CT scan slice, 512x512
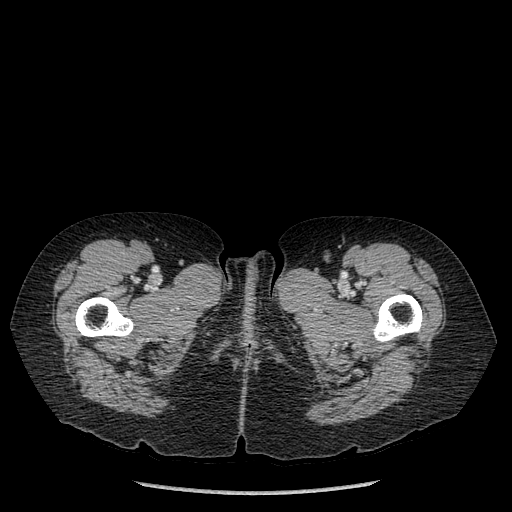

bone: 73, 297, 133, 336; 372, 293, 423, 342